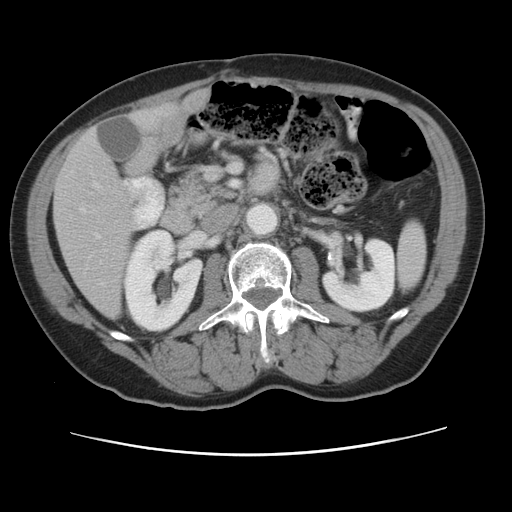

CT. Liver. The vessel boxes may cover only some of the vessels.
Annotated regions:
• hepatic vessel: l=108, t=309, r=113, b=313